CT scan slice. Image size 512x512. 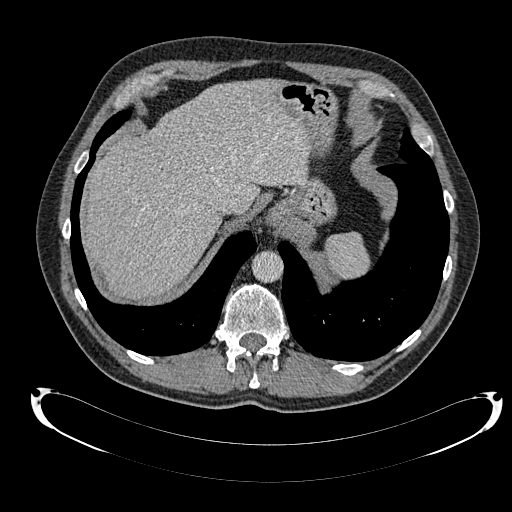
The liver lies within 87, 79, 310, 298.